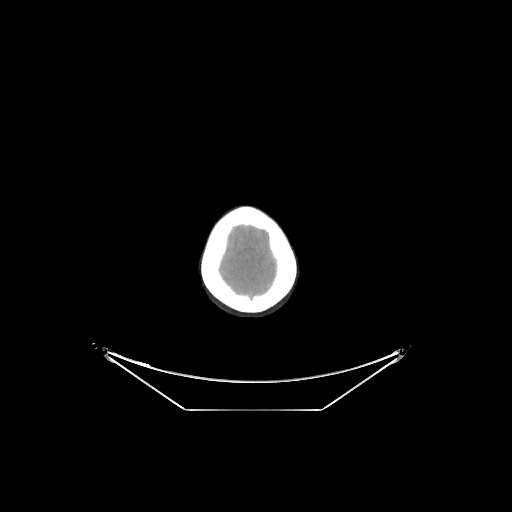
512x512. CT. Brain.
brain:
  - [x1=219, y1=224, x2=276, y2=300]